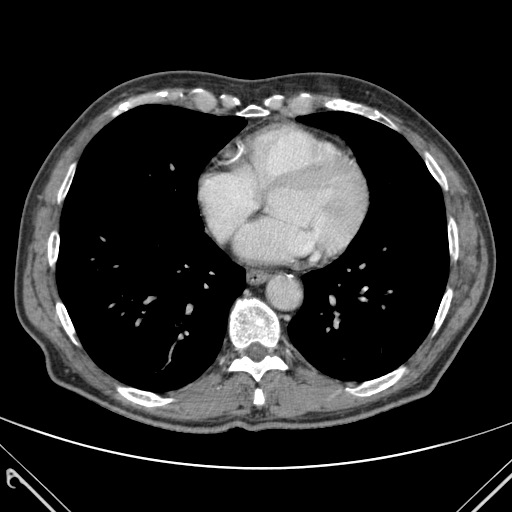
CT scan slice.
bone: rect(58, 165, 73, 204); rect(114, 102, 129, 115); rect(426, 153, 446, 188); rect(435, 290, 451, 329); rect(230, 299, 278, 347); rect(326, 100, 395, 126); rect(448, 219, 457, 258); rect(229, 356, 287, 380); rect(347, 368, 404, 395); rect(48, 225, 59, 266); rect(237, 105, 268, 116); rect(56, 299, 76, 343); rect(118, 388, 171, 406); rect(254, 389, 264, 403) | lung: rect(56, 105, 246, 390); rect(288, 111, 448, 380)